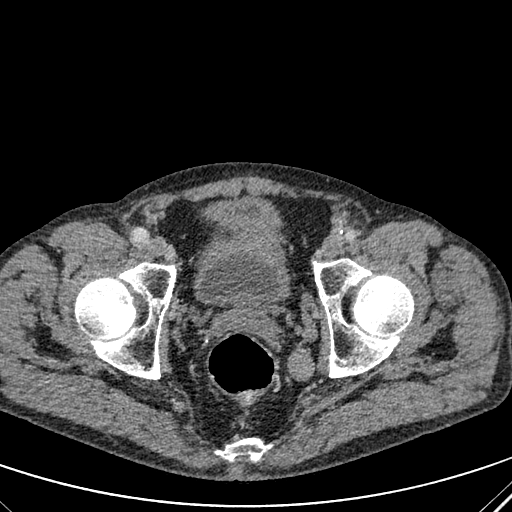
CT; 512x512

{
  "urinary_bladder": [
    "left=200, top=249, right=282, bottom=299",
    "left=241, top=208, right=261, bottom=220"
  ]
}